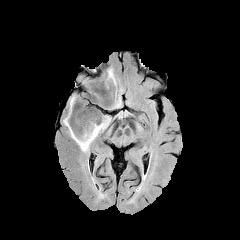
FLAIR MR image.
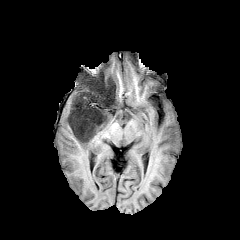
T1-weighted MRI.
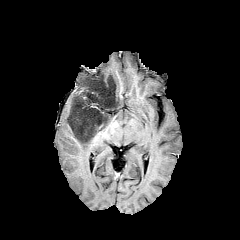
Post-contrast T1-weighted magnetic resonance.
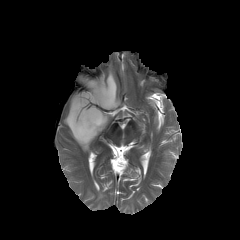
T2-weighted MR.
Head.
3 edema regions are located at 95 81 105 96, 105 66 116 81, 63 96 93 153. 2 non-enhancing tumor core regions are located at 70 109 110 142, 92 75 119 109.